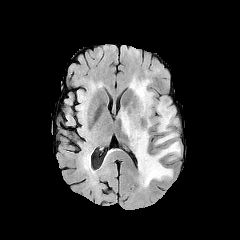
FLAIR MR.
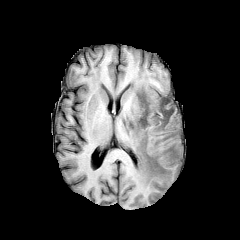
T1-weighted MRI of the same slice.
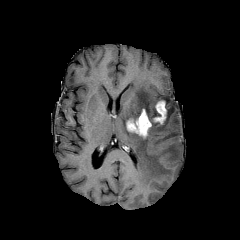
Same slice, post-contrast T1-weighted MR.
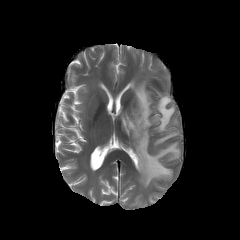
T2-weighted MR image.
The non-enhancing tumor core is at left=126, top=100, right=173, bottom=127. 2 edema regions are located at left=118, top=75, right=181, bottom=187; left=162, top=96, right=173, bottom=108. 2 enhancing tumor regions are bounded by left=156, top=100, right=166, bottom=123; left=126, top=109, right=151, bottom=137.